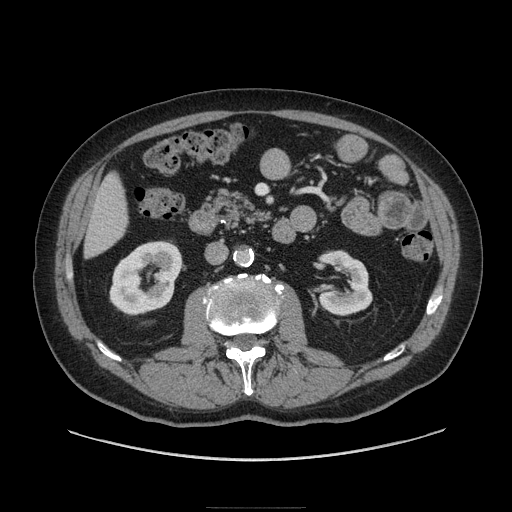
CT | 512x512
Pancreas at <bbox>212, 187, 267, 231</bbox>.